FLAIR MR image.
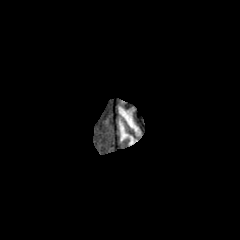
T1-weighted MR.
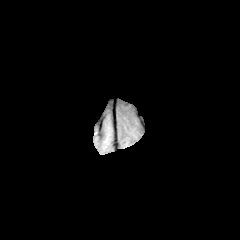
Post-contrast T1-weighted MR image.
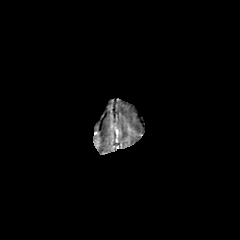
T2-weighted magnetic resonance.
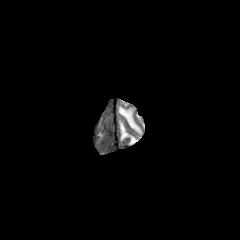
edema:
  - (left=118, top=106, right=141, bottom=145)